Slice 104/155; Head
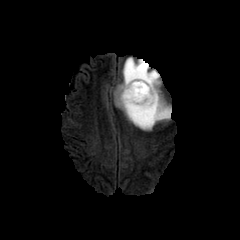
FLAIR magnetic resonance.
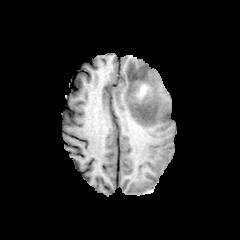
T1-weighted MR.
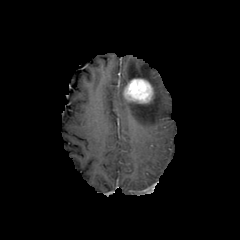
Post-contrast T1-weighted magnetic resonance.
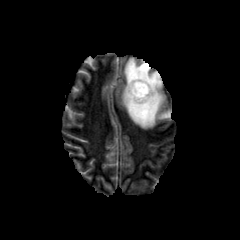
T2-weighted MRI.
* enhancing tumor: region(124, 78, 152, 103)
* non-enhancing tumor core: region(127, 91, 153, 106)
* edema: region(118, 58, 170, 129)